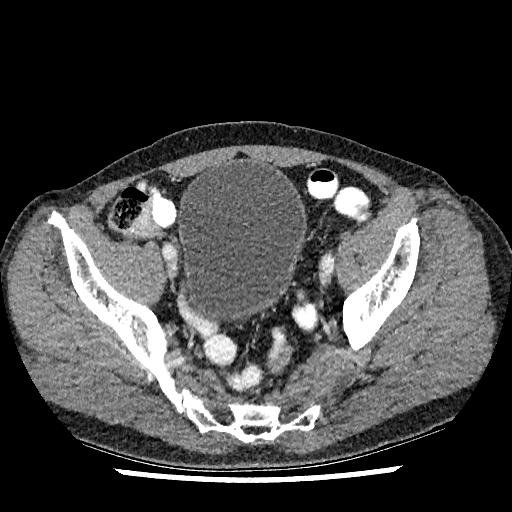

Computed tomography
Urinary bladder: [179, 162, 304, 322].